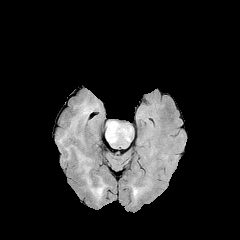
FLAIR MR.
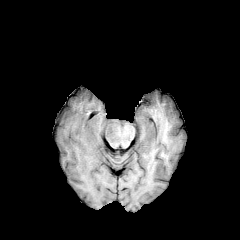
Same slice, T1-weighted MRI.
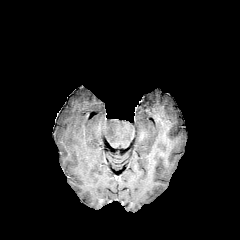
Post-contrast T1-weighted MR.
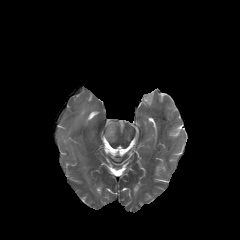
T2-weighted magnetic resonance of the same slice.
Brain. Image size 240x240.
3 edema regions are located at {"x1": 74, "y1": 103, "x2": 93, "y2": 123}, {"x1": 83, "y1": 166, "x2": 105, "y2": 198}, {"x1": 105, "y1": 122, "x2": 112, "y2": 137}.